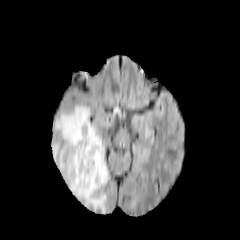
FLAIR MR image.
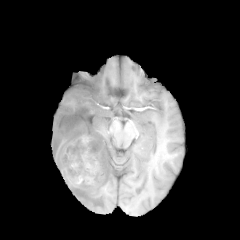
T1-weighted MRI.
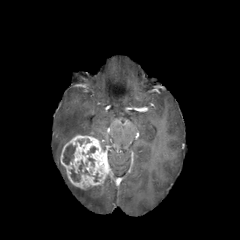
Post-contrast T1-weighted MRI of the same slice.
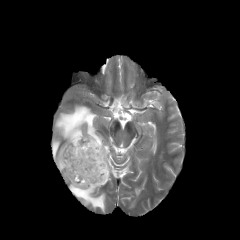
T2-weighted magnetic resonance.
non-enhancing_tumor_core:
  - [x1=68, y1=165, x2=81, y2=182]
  - [x1=62, y1=144, x2=75, y2=165]
edema:
  - [x1=52, y1=104, x2=106, y2=212]
enhancing_tumor:
  - [x1=60, y1=135, x2=108, y2=189]